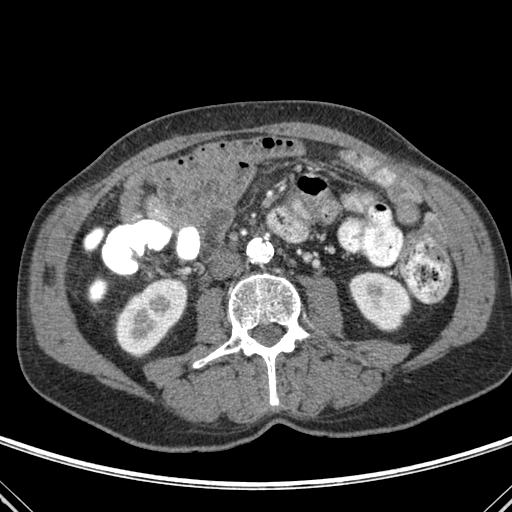 CT slice; Abdomen
Kidney — box(350, 273, 407, 328); box(117, 280, 186, 354).
Bone — box(193, 273, 309, 405).